512x512 px | CT scan slice | Slice index 548 | Liver 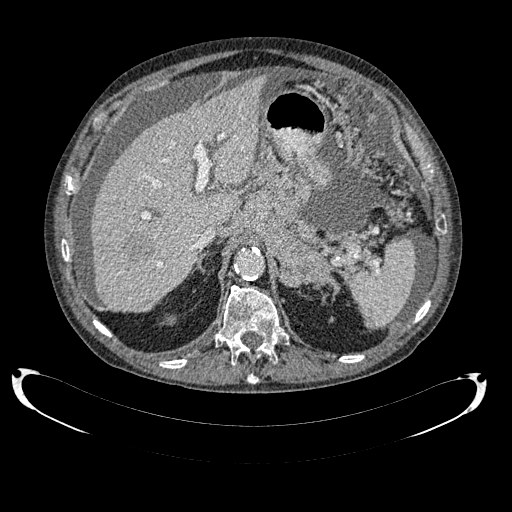
Liver — (91,75,266,311).
Focal liver lesion — (124,234,153,260).